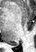
Medial temporal lobe. MRI.
posterior_hippocampus:
  - x1=11 y1=43 x2=18 y2=46